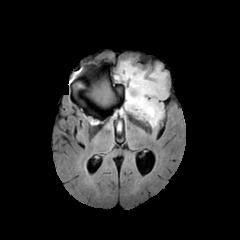
FLAIR magnetic resonance.
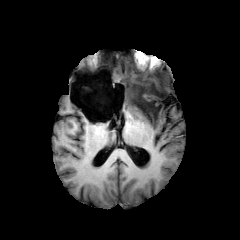
T1-weighted MR image.
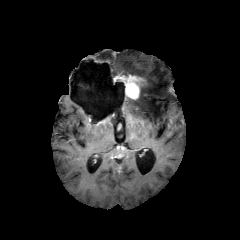
Post-contrast T1-weighted magnetic resonance.
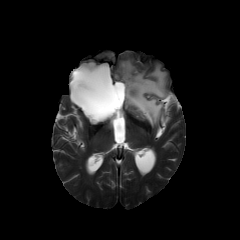
T2-weighted MR.
Head
Edema — [x1=117, y1=60, x2=168, y2=129], [x1=119, y1=110, x2=126, y2=130].
Enhancing tumor — [x1=114, y1=74, x2=145, y2=99].
Non-enhancing tumor core — [x1=126, y1=76, x2=149, y2=105], [x1=93, y1=84, x2=113, y2=104], [x1=149, y1=102, x2=158, y2=112], [x1=110, y1=116, x2=120, y2=129].